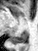
38x51 | Hippocampus | MR image

Posterior hippocampus — (12, 32, 27, 44).